FLAIR MR image.
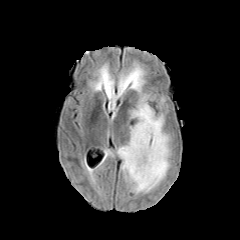
T1-weighted MR image.
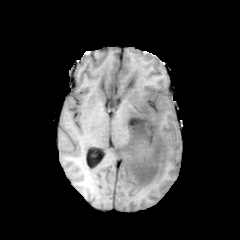
Post-contrast T1-weighted magnetic resonance.
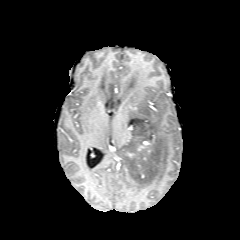
T2-weighted MR.
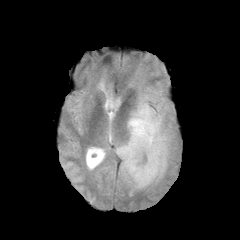
Head
Edema — <box>123,129,142,147</box>, <box>102,72,117,107</box>, <box>114,64,172,193</box>, <box>136,152,148,165</box>.
Non-enhancing tumor core — <box>122,102,166,188</box>.
Enhancing tumor — <box>138,140,149,150</box>.